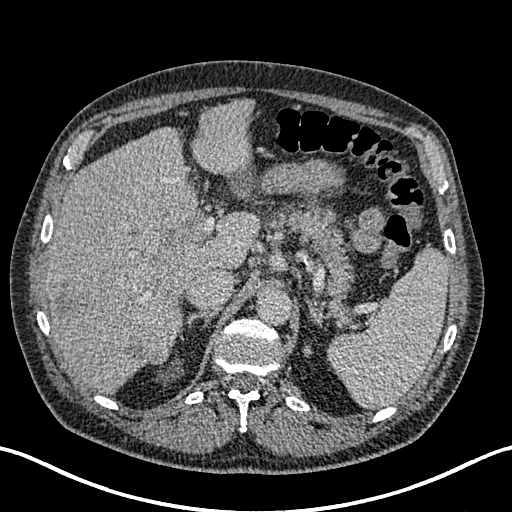 CT slice, 512x512 px, Abdomen

3 hepatic lesion regions are located at rect(126, 336, 158, 362); rect(54, 281, 92, 318); rect(145, 219, 197, 279). 3 liver regions are located at rect(231, 180, 250, 198); rect(193, 99, 253, 174); rect(46, 127, 259, 393).